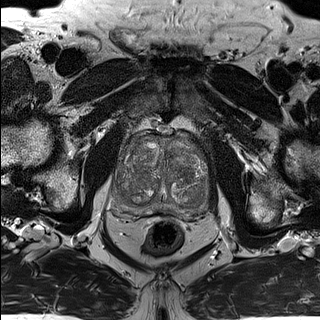
T2-weighted magnetic resonance.
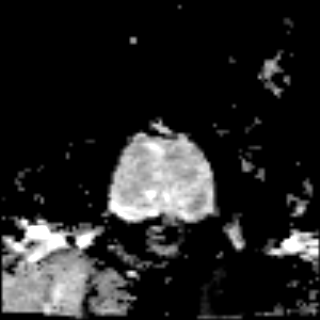
ADC MR image.
320x320 px.
<segmentation>
  <prostate_peripheral_zone><bbox>113, 189, 207, 218</bbox></prostate_peripheral_zone>
  <prostate_transition_zone><bbox>113, 133, 208, 209</bbox></prostate_transition_zone>
</segmentation>